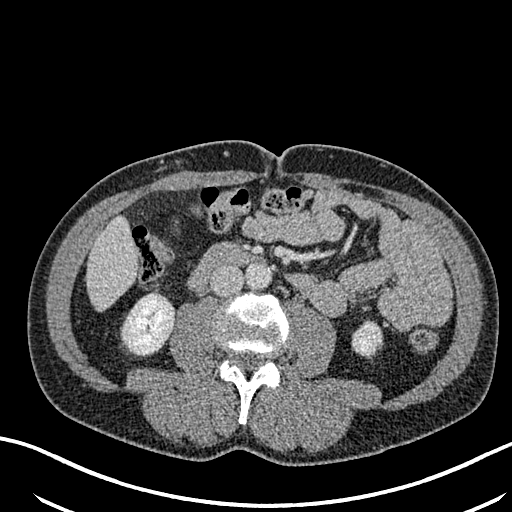 CT slice, Image size 512x512
Kidney: bounding box x1=353, y1=323, x2=381, y2=354; x1=122, y1=294, x2=173, y2=354.
Liver: bounding box x1=87, y1=217, x2=136, y2=311.